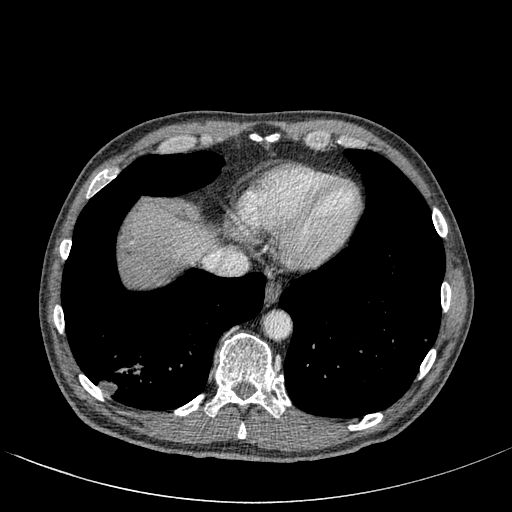

512x512 px, Abdomen, Computed tomography
{
  "liver": [
    "l=120, t=201, r=215, b=285"
  ]
}